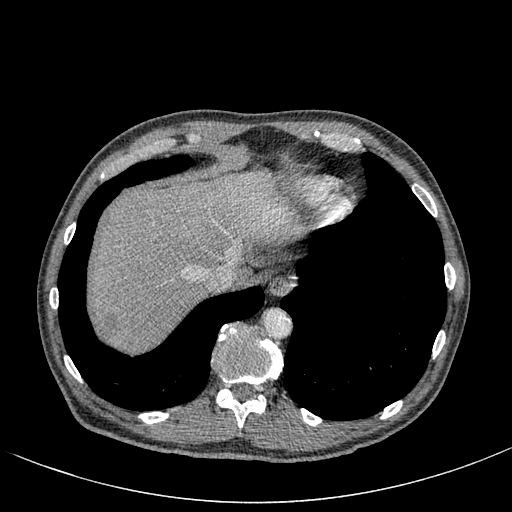 CT scan slice
Focal liver lesion = 95,314,118,337; 283,210,295,221.
Liver = 90,173,302,351.